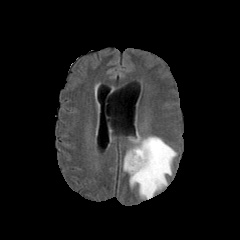
FLAIR MR.
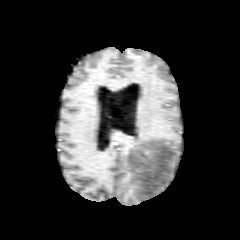
T1-weighted MR of the same slice.
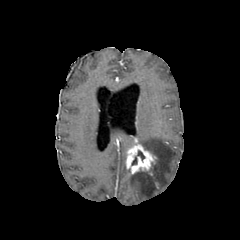
Post-contrast T1-weighted magnetic resonance.
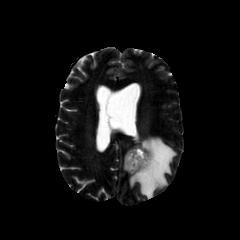
T2-weighted magnetic resonance.
The edema appears at [123, 135, 177, 199]. The enhancing tumor is located at [125, 144, 156, 174]. The non-enhancing tumor core appears at [137, 154, 157, 177].